Field of view 384x384 mm; CT slice 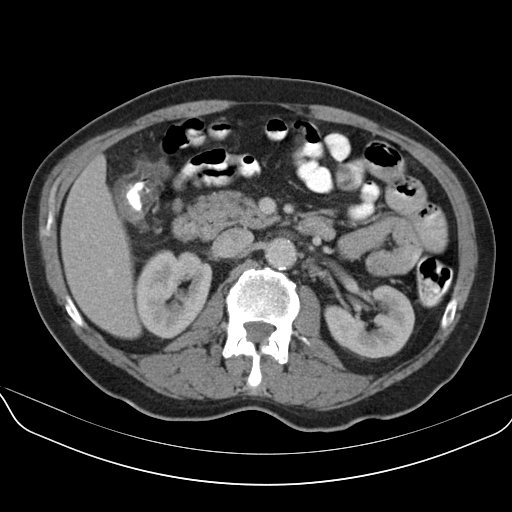
colon tumor: left=114, top=179, right=142, bottom=220